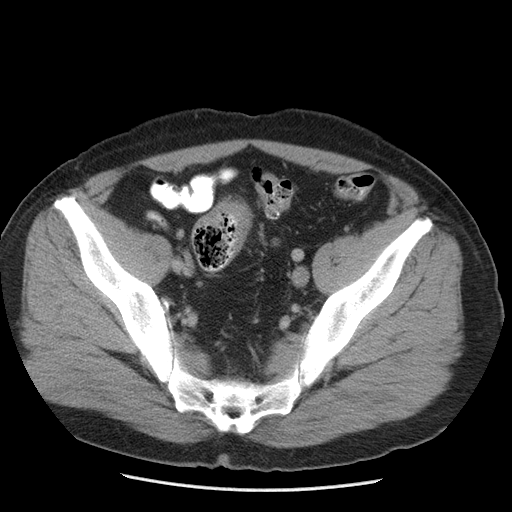

CT scan slice.

The colon tumor lies within box=[196, 198, 251, 250].